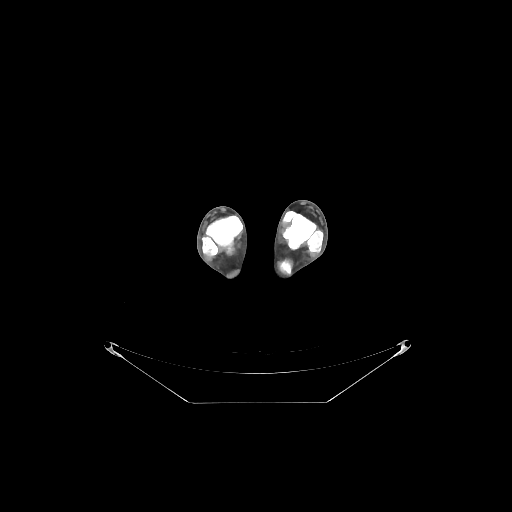 CT
Bone at left=280, top=260, right=291, bottom=273; left=202, top=216, right=242, bottom=256; left=283, top=211, right=322, bottom=252.